FLAIR MRI.
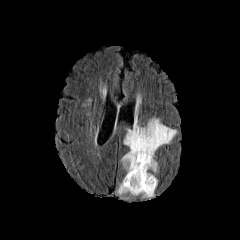
T1-weighted MR.
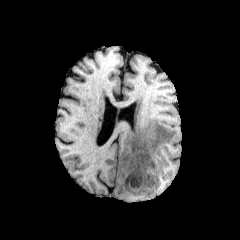
Post-contrast T1-weighted MR image.
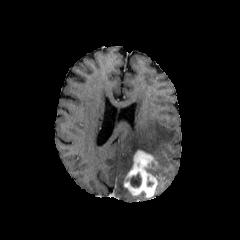
T2-weighted magnetic resonance.
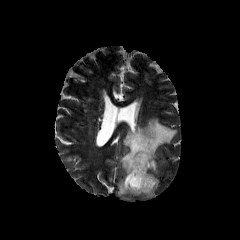
Brain.
The non-enhancing tumor core appears at x1=130, y1=174, x2=141, y2=187. 2 edema regions are located at x1=115, y1=179, x2=130, y2=195; x1=122, y1=116, x2=176, y2=173. The enhancing tumor is at x1=124, y1=150, x2=158, y2=197.